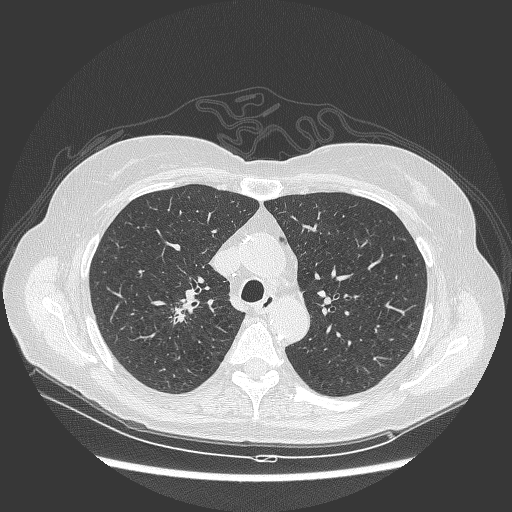
512x512 | CT scan slice
<segmentation>
  <lung_tumor>l=169, t=299, r=186, b=325</lung_tumor>
</segmentation>